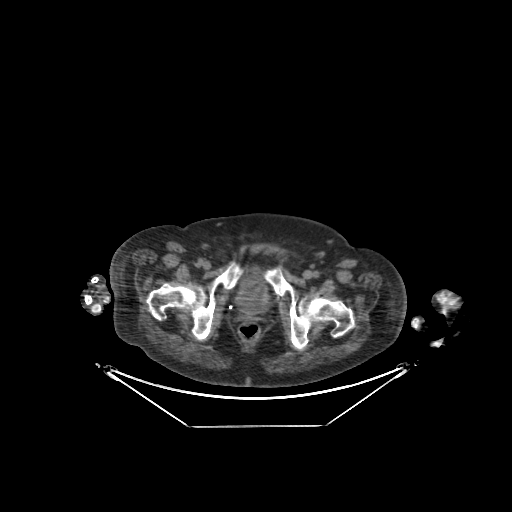

CT | Image size 512x512
The urinary bladder is at box=[234, 265, 272, 317].